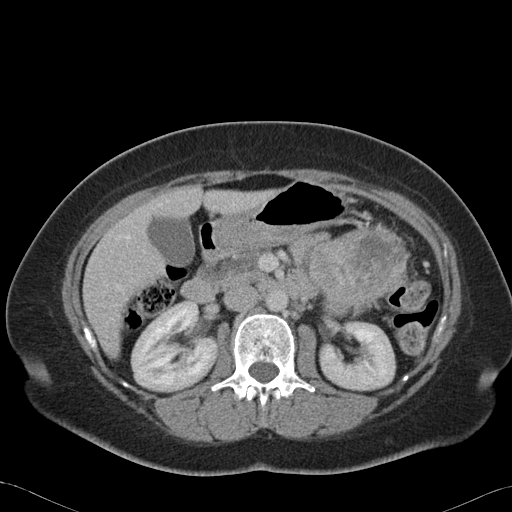

Computed tomography | Abdomen

Pancreatic tumor = x1=309, y1=227, x2=407, y2=302.
Pancreas = x1=207, y1=253, x2=261, y2=291.